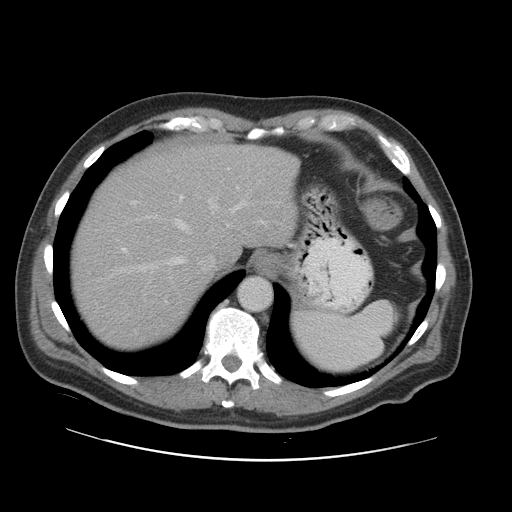

CT scan slice
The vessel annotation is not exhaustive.
4 hepatic vessel regions are located at <box>122,248,126,252</box>, <box>176,220,187,229</box>, <box>132,201,137,204</box>, <box>179,195,183,201</box>.